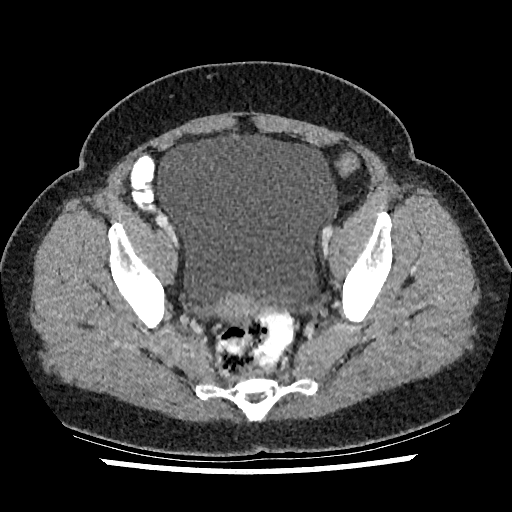
CT slice | Pelvis
Urinary bladder at <box>156,133,336,317</box>.